CT slice. 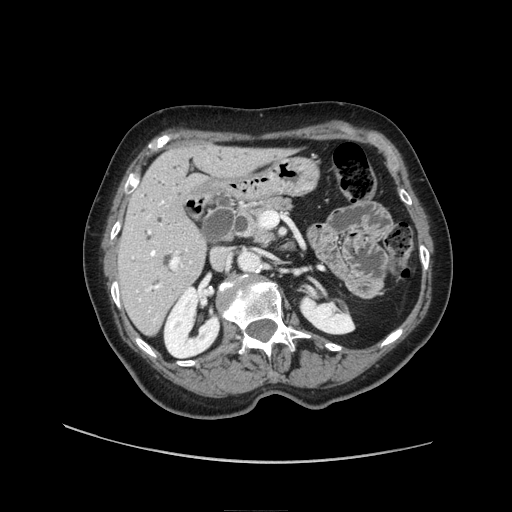
- pancreas: [233, 198, 291, 245]
- pancreatic tumor: [260, 232, 274, 243]